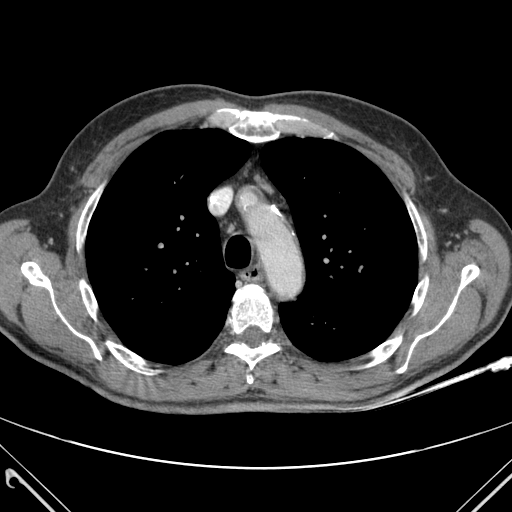
CT slice
Bone — {"x1": 411, "y1": 203, "x2": 426, "y2": 258}, {"x1": 225, "y1": 342, "x2": 279, "y2": 369}, {"x1": 412, "y1": 277, "x2": 428, "y2": 313}, {"x1": 106, "y1": 341, "x2": 150, "y2": 374}, {"x1": 367, "y1": 336, "x2": 401, "y2": 366}, {"x1": 218, "y1": 109, "x2": 299, "y2": 142}, {"x1": 397, "y1": 362, "x2": 407, "y2": 372}, {"x1": 409, "y1": 265, "x2": 479, "y2": 353}, {"x1": 77, "y1": 188, "x2": 99, "y2": 248}, {"x1": 80, "y1": 280, "x2": 96, "y2": 319}, {"x1": 229, "y1": 284, "x2": 272, "y2": 333}, {"x1": 21, "y1": 262, "x2": 101, "y2": 359}.
Lung — {"x1": 261, "y1": 137, "x2": 417, "y2": 360}, {"x1": 85, "y1": 129, "x2": 249, "y2": 364}.